Brain
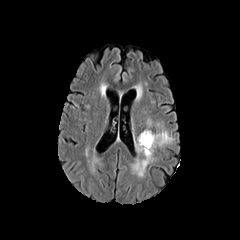
FLAIR MR.
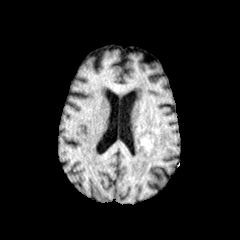
T1-weighted MRI.
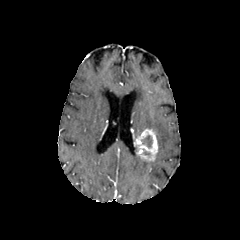
Post-contrast T1-weighted MRI.
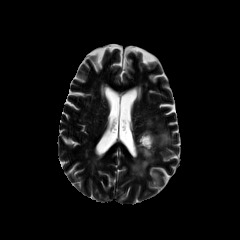
T2-weighted magnetic resonance.
edema: box=[155, 122, 173, 147]; box=[130, 156, 152, 176] | non-enhancing tumor core: box=[142, 148, 152, 158]; box=[141, 134, 153, 148] | enhancing tumor: box=[134, 127, 158, 161]